Image size 512x512 | CT slice | Abdomen

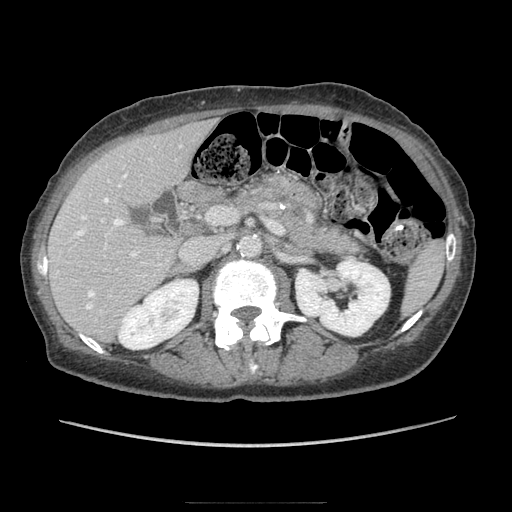
The pancreas lies within x1=282, y1=214, x2=359, y2=254.